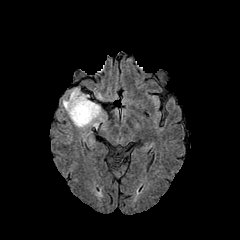
FLAIR MR image.
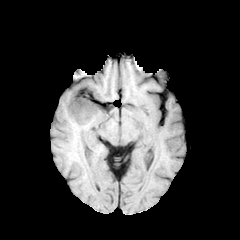
T1-weighted MR of the same slice.
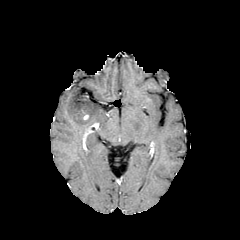
Post-contrast T1-weighted magnetic resonance.
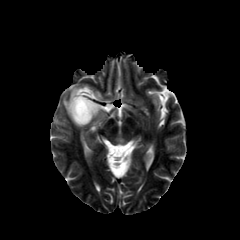
Same slice, T2-weighted MR.
Head
The edema lies within l=63, t=88, r=101, b=127.